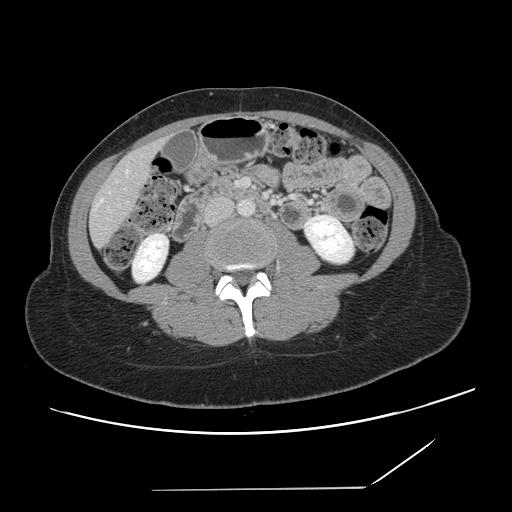

Abdomen. Computed tomography.

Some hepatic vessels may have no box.
2 hepatic vessel regions appear at 126:170:129:172, 97:199:103:205.